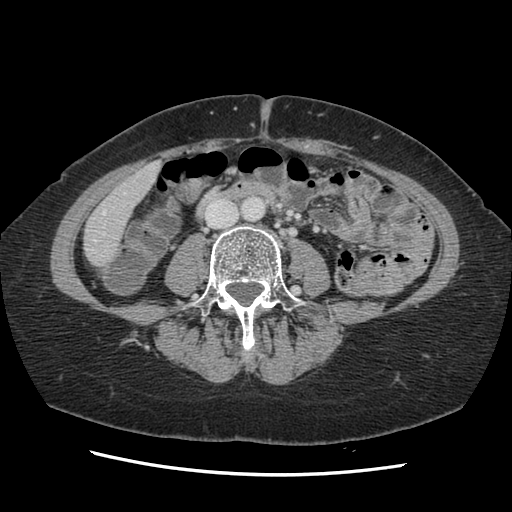 CT scan slice
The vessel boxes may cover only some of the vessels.
Findings:
• hepatic vessel: bbox(103, 210, 105, 214); bbox(94, 239, 97, 241)